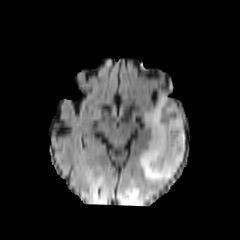
FLAIR magnetic resonance.
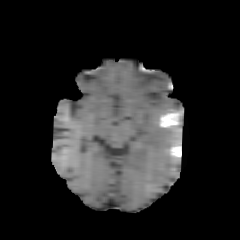
T1-weighted MR image.
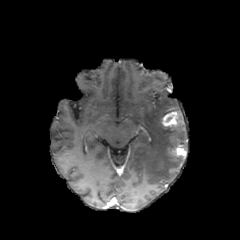
Post-contrast T1-weighted MR image.
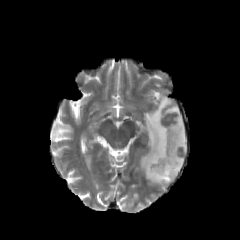
Same slice, T2-weighted magnetic resonance.
240x240.
2 enhancing tumor regions are located at (163,111,179,126), (172,143,187,158). 2 non-enhancing tumor core regions are located at (169,133,185,155), (167,115,183,130). The edema is located at (139,92,185,184).